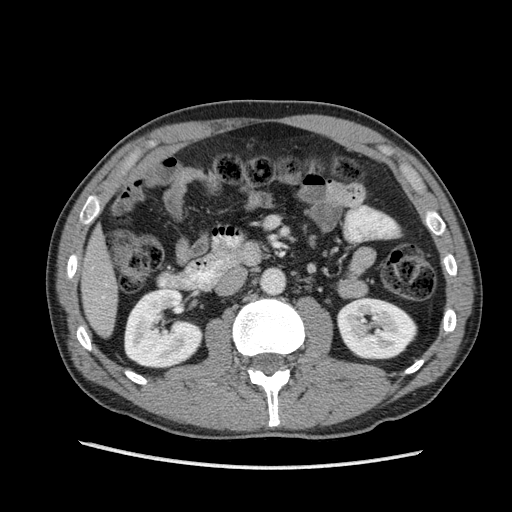 512x512; CT
2 kidney regions appear at 125,289,200,366; 338,299,414,357. The liver is bounded by 76,225,117,337.